CT image.

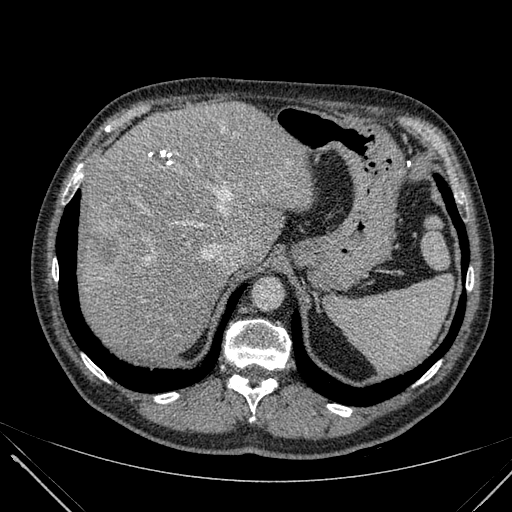
Focal liver lesion: [95,238,114,262].
Liver: [78,103,314,364].